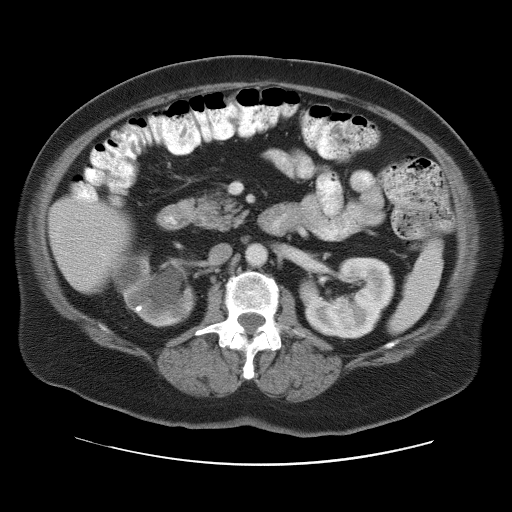
512x512 px | CT

Spleen at x1=390, y1=238, x2=442, y2=330.